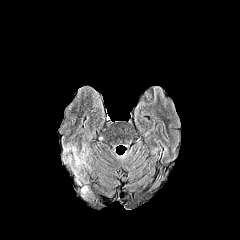
FLAIR MR.
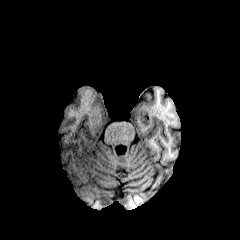
T1-weighted MR.
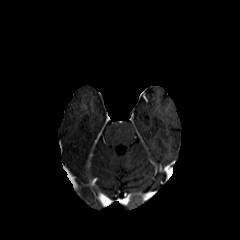
Post-contrast T1-weighted MR image of the same slice.
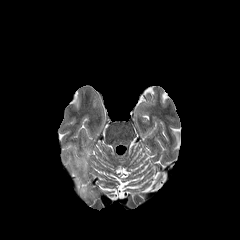
T2-weighted MR.
Image size 240x240 | Brain
edema:
  - x1=65 y1=144 x2=89 y2=183